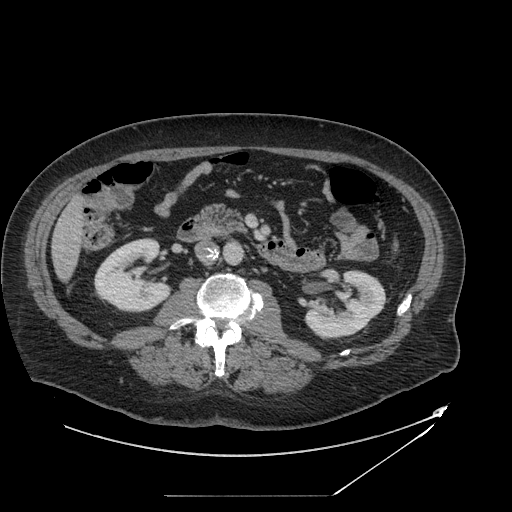 CT scan slice
pancreas: 197,203,245,231